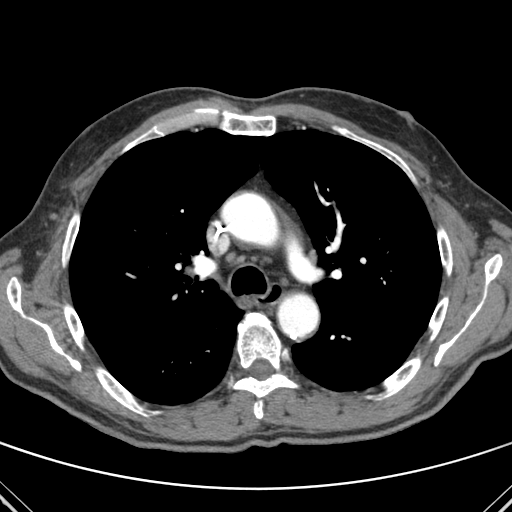
CT scan slice
15 bone regions are located at (left=62, top=214, right=79, bottom=265), (left=333, top=127, right=408, bottom=169), (left=64, top=305, right=83, bottom=349), (left=429, top=297, right=448, bottom=340), (left=483, top=254, right=502, bottom=298), (left=438, top=228, right=452, bottom=275), (left=229, top=313, right=297, bottom=418), (left=31, top=318, right=80, bottom=371), (left=434, top=302, right=482, bottom=365), (left=96, top=368, right=144, bottom=414), (left=221, top=110, right=275, bottom=135), (left=6, top=277, right=25, bottom=317), (left=124, top=126, right=160, bottom=150), (left=196, top=108, right=218, bottom=114), (left=383, top=357, right=420, bottom=397). The lung is located at (left=69, top=129, right=441, bottom=404).